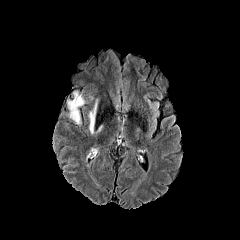
FLAIR magnetic resonance.
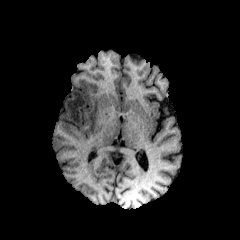
Same slice, T1-weighted MRI.
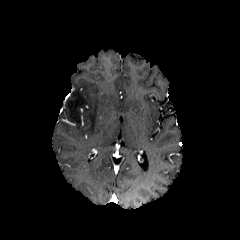
Same slice, post-contrast T1-weighted magnetic resonance.
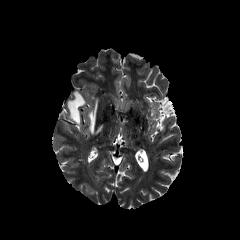
T2-weighted MRI.
Image size 240x240
Edema: bounding box box=[66, 90, 84, 124]; box=[88, 100, 97, 134].